FLAIR MRI.
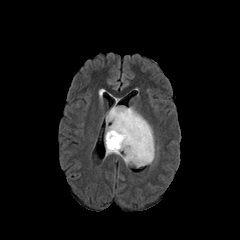
T1-weighted MR image.
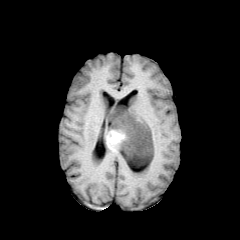
Post-contrast T1-weighted MR image.
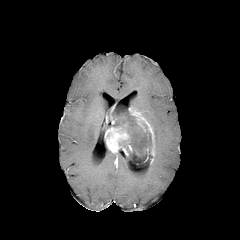
T2-weighted MRI.
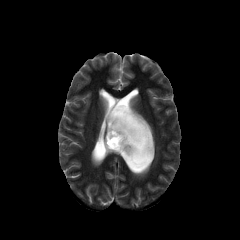
Brain
- enhancing tumor: box=[128, 107, 154, 156]; box=[105, 123, 132, 156]; box=[106, 104, 117, 124]
- non-enhancing tumor core: box=[109, 106, 152, 167]
- edema: box=[152, 134, 157, 159]; box=[103, 150, 138, 168]